Image size 512x512; CT slice
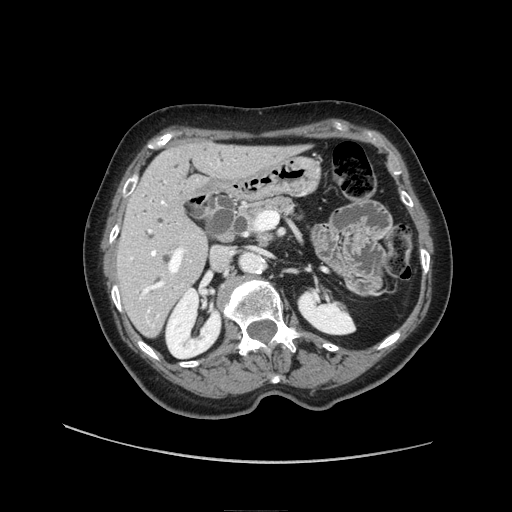 The pancreas lies within 234 198 297 245. The pancreatic tumor appears at 261 233 272 242.